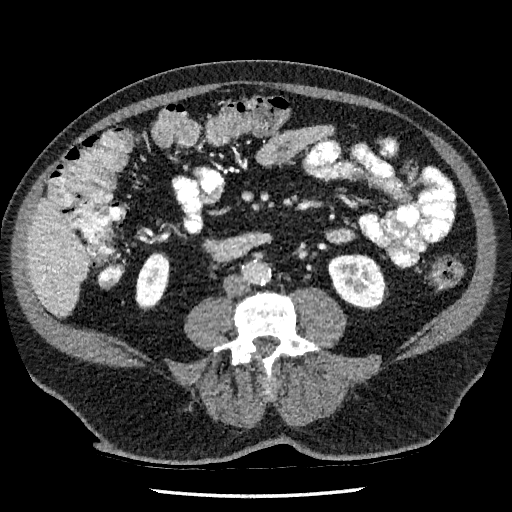

CT scan slice

{
  "liver": [
    "l=27, t=196, r=87, b=316"
  ],
  "kidney": [
    "l=329, t=255, r=384, b=306",
    "l=137, t=255, r=168, b=306"
  ]
}